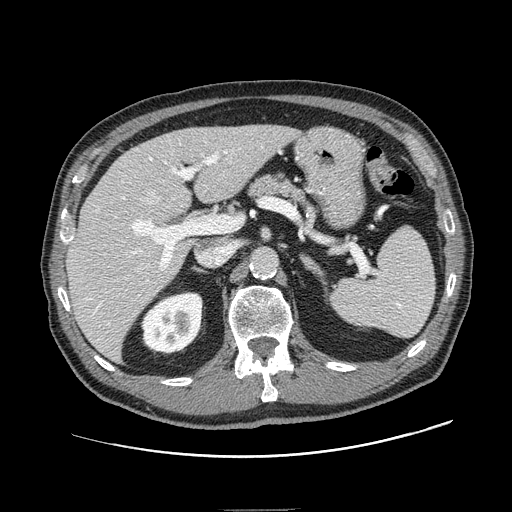
512x512, CT slice
Annotated regions:
* pancreas: 244 170 315 212